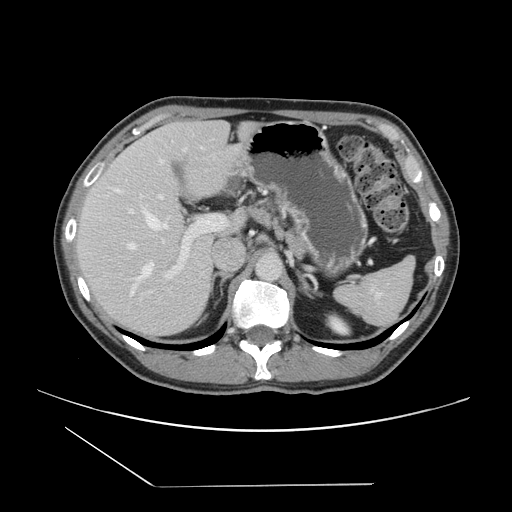 Liver | Computed tomography
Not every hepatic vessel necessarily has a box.
{"hepatic_vessel": [{"x1": 170, "y1": 267, "x2": 172, "y2": 270}, {"x1": 183, "y1": 148, "x2": 186, "y2": 151}, {"x1": 165, "y1": 220, "x2": 166, "y2": 222}, {"x1": 140, "y1": 295, "x2": 141, "y2": 297}, {"x1": 159, "y1": 159, "x2": 163, "y2": 163}, {"x1": 167, "y1": 216, "x2": 169, "y2": 219}, {"x1": 133, "y1": 278, "x2": 135, "y2": 284}, {"x1": 181, "y1": 266, "x2": 182, "y2": 268}, {"x1": 160, "y1": 223, "x2": 163, "y2": 224}]}